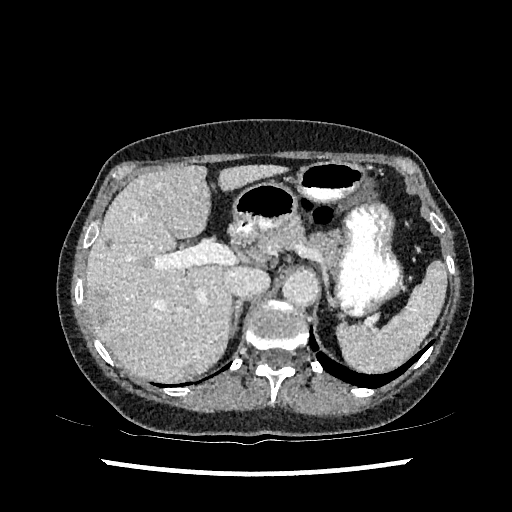 Image size 512x512 | CT image | Liver
Liver lesion: bounding box 87, 288, 110, 326.
Liver: bounding box 87, 167, 230, 381; 220, 166, 284, 189.